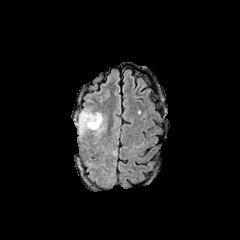
FLAIR MR.
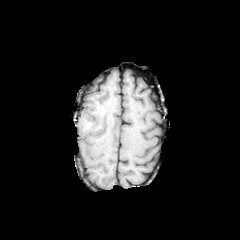
T1-weighted MRI of the same slice.
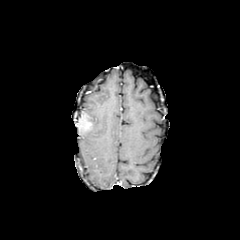
Post-contrast T1-weighted MRI of the same slice.
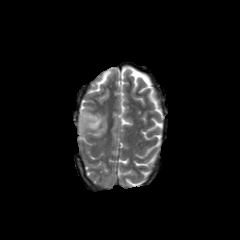
Same slice, T2-weighted magnetic resonance.
Brain
The edema appears at l=82, t=111, r=103, b=134. The enhancing tumor is bounded by l=78, t=112, r=90, b=134.